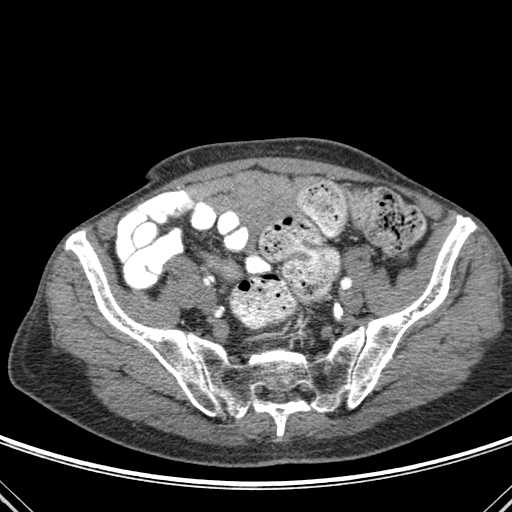
CT image | 512x512 px
Segmented structures:
* bone: <bbox>65, 215, 476, 435</bbox>